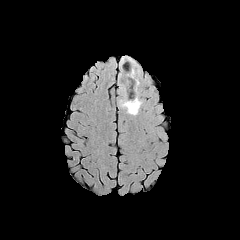
FLAIR magnetic resonance.
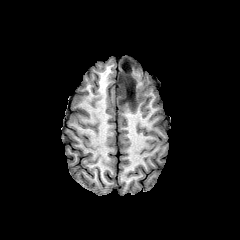
Same slice, T1-weighted magnetic resonance.
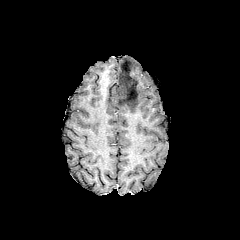
Same slice, post-contrast T1-weighted MR.
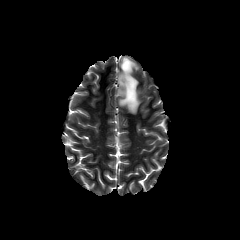
Same slice, T2-weighted magnetic resonance.
240x240 px, Head
Edema — bbox=[117, 70, 124, 86]; bbox=[118, 58, 142, 115].
Non-enhancing tumor core — bbox=[118, 63, 137, 108].